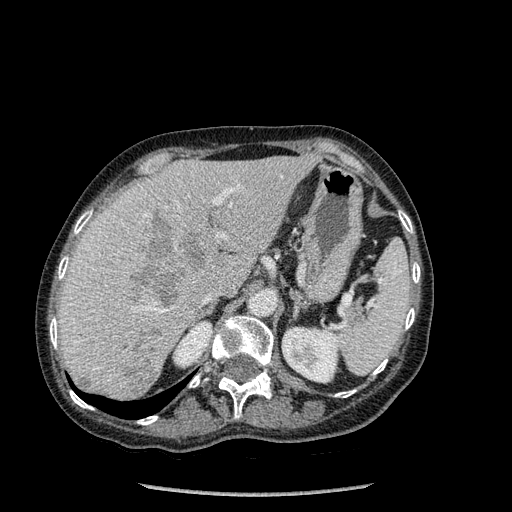 CT slice.

12 bone regions are bounded by bbox(212, 316, 273, 418); bbox(189, 373, 200, 387); bbox(412, 262, 420, 282); bbox(404, 308, 414, 329); bbox(74, 210, 92, 234); bbox(372, 359, 387, 375); bbox(58, 256, 68, 279); bbox(398, 210, 412, 233); bbox(69, 390, 93, 410); bbox(137, 416, 157, 425); bbox(334, 389, 356, 397); bbox(50, 317, 57, 348). 2 kidney regions are bounded by bbox(282, 327, 344, 382); bbox(174, 322, 212, 366). 5 focal liver lesion regions appear at bbox(79, 377, 89, 386); bbox(123, 360, 158, 395); bbox(141, 329, 160, 335); bbox(130, 210, 206, 304); bbox(132, 340, 147, 350). The lung appears at bbox(76, 380, 186, 419). The liver is located at bbox(59, 154, 321, 400).